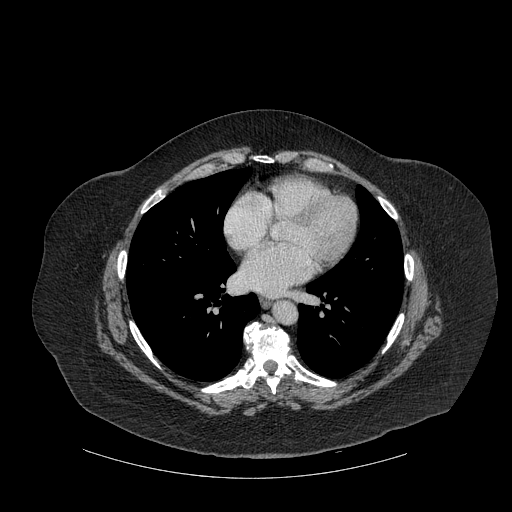

CT

Lung = left=126, top=167, right=259, bottom=381; left=297, top=187, right=403, bottom=377.
Bone = left=117, top=251, right=126, bottom=278; left=383, top=314, right=403, bottom=352; left=254, top=156, right=273, bottom=162; left=379, top=197, right=397, bottom=218; left=130, top=321, right=159, bottom=367; left=202, top=322, right=335, bottom=393; left=404, top=254, right=413, bottom=279; left=141, top=190, right=163, bottom=213.